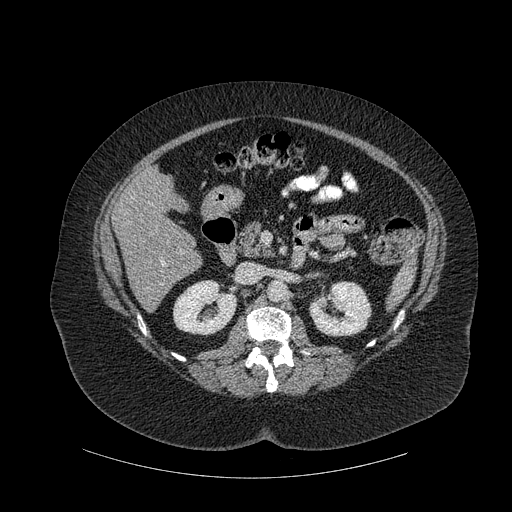

CT; 512x512 px
bone:
  - 172 353 185 360
  - 138 315 146 334
  - 394 310 403 327
  - 246 307 293 391
kidney:
  - 310 282 370 335
  - 174 280 236 334
liver:
  - 112 172 202 304